240x240, Field of view 240x240 mm, Slice 106/155
FLAIR magnetic resonance.
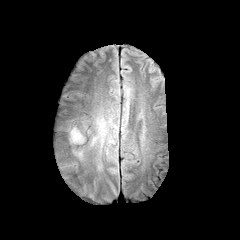
T1-weighted magnetic resonance.
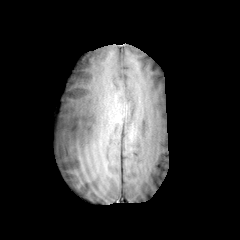
Post-contrast T1-weighted MRI.
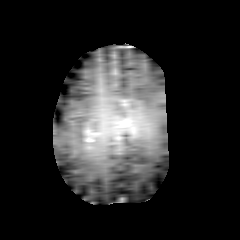
T2-weighted magnetic resonance.
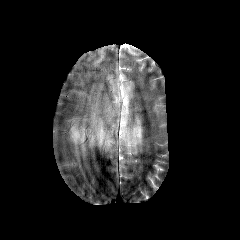
edema: {"x1": 72, "y1": 129, "x2": 79, "y2": 141}